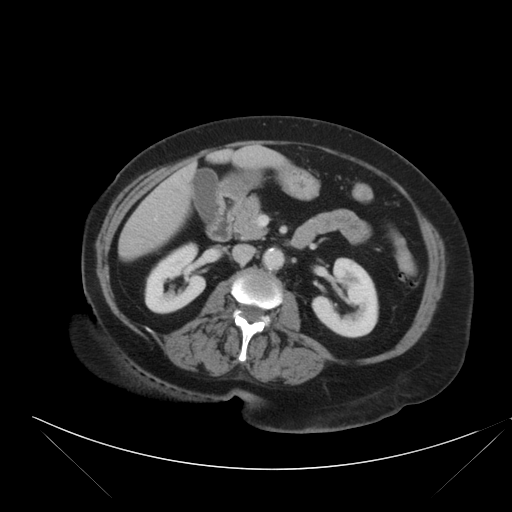 CT scan slice; Liver
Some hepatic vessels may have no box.
8 hepatic vessel regions are located at box(155, 213, 157, 220); box(189, 165, 193, 169); box(150, 197, 151, 199); box(157, 190, 161, 191); box(251, 154, 253, 155); box(163, 184, 164, 186); box(182, 170, 187, 174); box(174, 176, 177, 184).